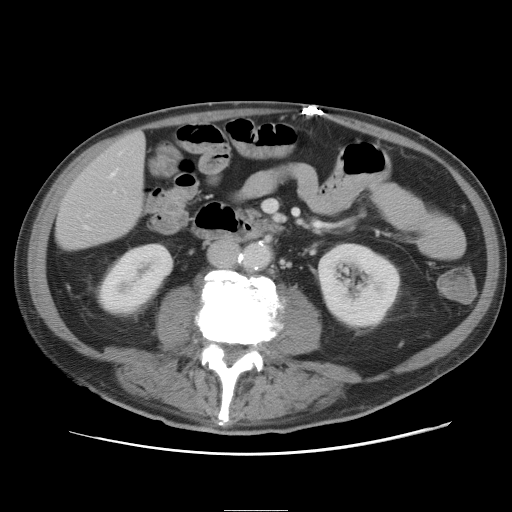 512x512 px. CT scan slice.

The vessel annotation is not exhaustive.
<segmentation>
  <hepatic_vessel>(left=138, top=133, right=140, bottom=136), (left=85, top=226, right=88, bottom=229), (left=111, top=169, right=117, bottom=176)</hepatic_vessel>
</segmentation>